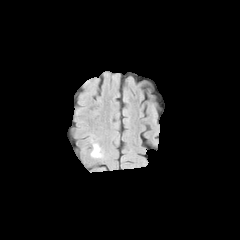
FLAIR magnetic resonance.
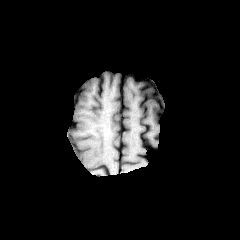
T1-weighted magnetic resonance.
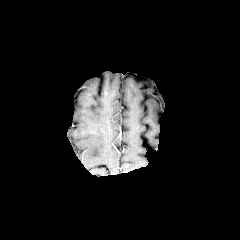
Post-contrast T1-weighted MRI.
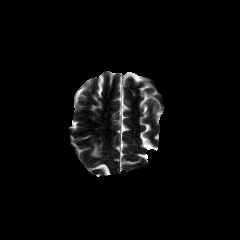
T2-weighted MR image of the same slice.
Brain
Edema — <bbox>92, 145, 99, 156</bbox>.